FLAIR MR image.
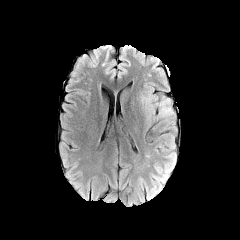
T1-weighted MR image.
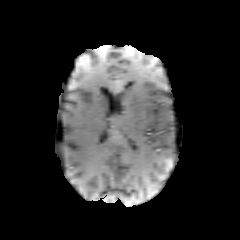
Post-contrast T1-weighted MR.
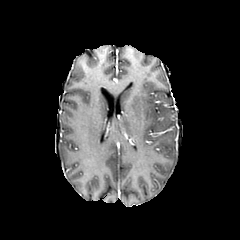
T2-weighted MR.
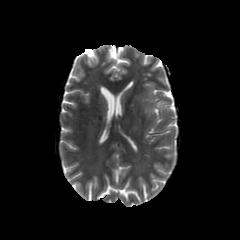
Head
<segmentation>
  <edema><box>142,87,175,126</box></edema>
</segmentation>